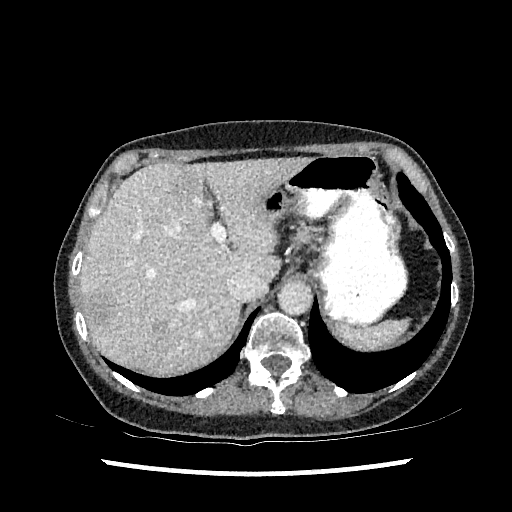
512x512 | CT image
<segmentation>
  <hepatic_lesion>84:289:116:326, 156:322:166:332, 173:175:197:198</hepatic_lesion>
  <liver>79:157:310:373</liver>
</segmentation>